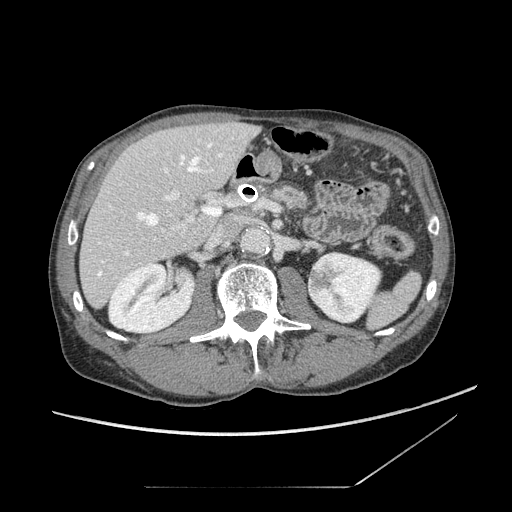

512x512, CT

The pancreas appears at [272,186,307,210].